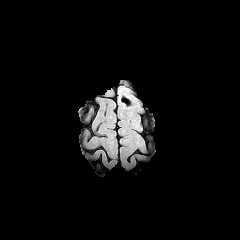
FLAIR magnetic resonance.
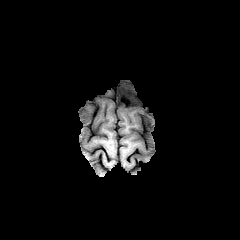
T1-weighted MR.
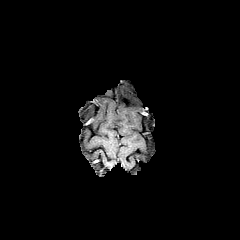
Post-contrast T1-weighted MR.
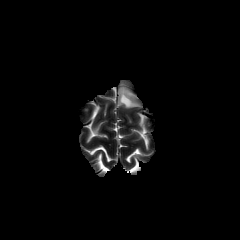
Same slice, T2-weighted MR image.
Segmented structures:
• edema: 118,86,139,107